FLAIR MR image.
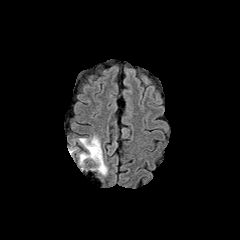
T1-weighted magnetic resonance.
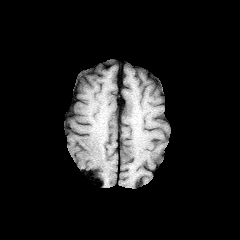
Post-contrast T1-weighted MRI.
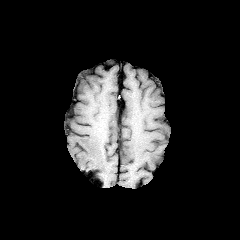
T2-weighted magnetic resonance.
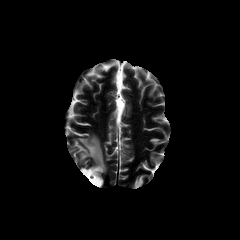
Head
The edema is bounded by box=[68, 134, 108, 177].